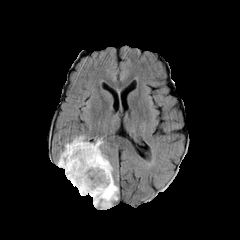
FLAIR MR.
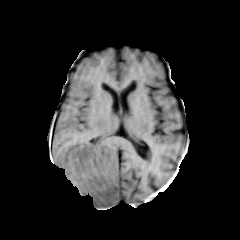
Same slice, T1-weighted magnetic resonance.
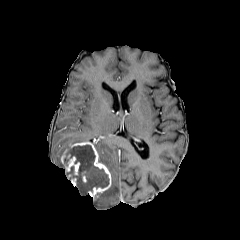
Post-contrast T1-weighted magnetic resonance of the same slice.
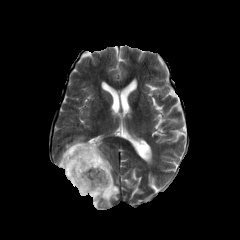
T2-weighted magnetic resonance.
Enhancing tumor — 67, 174, 76, 185; 64, 154, 79, 174; 71, 138, 111, 199.
Non-enhancing tumor core — 64, 146, 85, 183.
Edema — 72, 146, 108, 195; 93, 139, 118, 208; 56, 136, 87, 169.